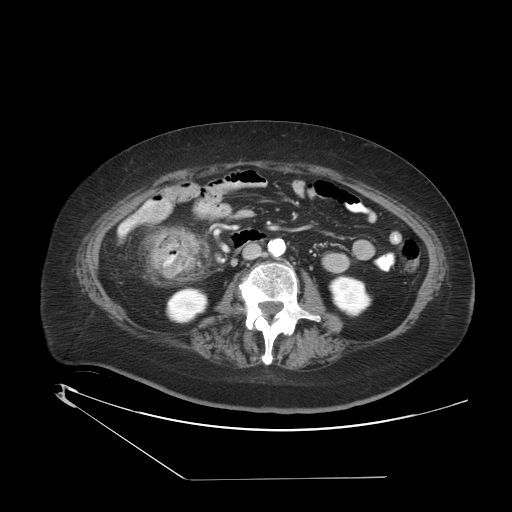
CT
colon_tumor:
  - [x1=151, y1=229, x2=197, y2=278]